Slice 71 of 155
FLAIR MRI.
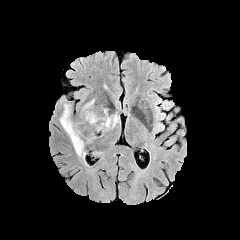
T1-weighted magnetic resonance.
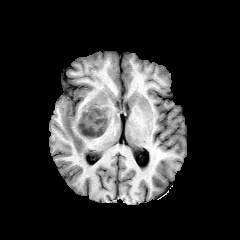
Post-contrast T1-weighted MRI.
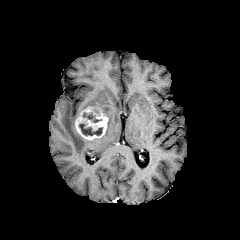
T2-weighted MR.
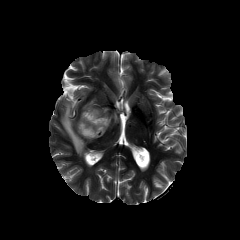
Segmented structures:
• enhancing tumor: box=[75, 106, 108, 139]
• edema: box=[60, 103, 86, 158]; box=[107, 112, 120, 129]
• non-enhancing tumor core: box=[82, 112, 98, 122]; box=[93, 127, 102, 135]; box=[79, 123, 93, 135]